CT scan slice, Abdomen, 512x512 px
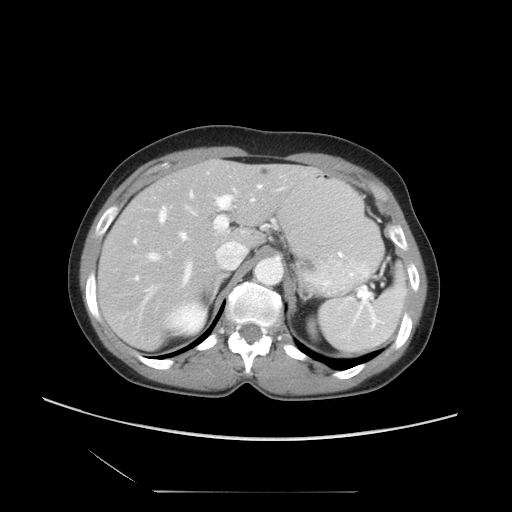

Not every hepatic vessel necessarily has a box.
Most prominent 15 of 16 hepatic vessel regions — bbox=[276, 188, 283, 190]; bbox=[182, 261, 191, 283]; bbox=[232, 241, 235, 242]; bbox=[216, 250, 217, 254]; bbox=[214, 188, 236, 209]; bbox=[185, 206, 195, 214]; bbox=[250, 198, 253, 200]; bbox=[135, 276, 138, 279]; bbox=[256, 184, 261, 188]; bbox=[179, 232, 186, 239]; bbox=[147, 253, 158, 260]; bbox=[133, 239, 136, 242]; bbox=[189, 192, 192, 197]; bbox=[158, 206, 166, 222]; bbox=[213, 215, 227, 233].